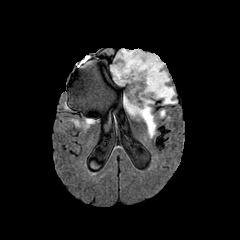
FLAIR MR.
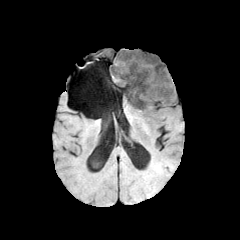
T1-weighted magnetic resonance.
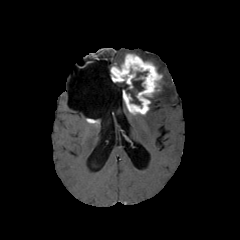
Post-contrast T1-weighted magnetic resonance.
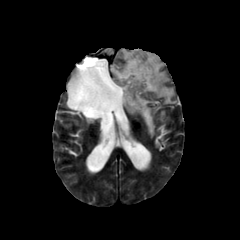
T2-weighted magnetic resonance.
Edema — (x1=114, y1=49, x2=129, y2=60), (x1=126, y1=105, x2=155, y2=137), (x1=131, y1=50, x2=177, y2=104).
Enhancing tumor — (x1=111, y1=53, x2=161, y2=114).
Non-enhancing tumor core — (x1=116, y1=79, x2=144, y2=104).